CT scan slice. Liver.
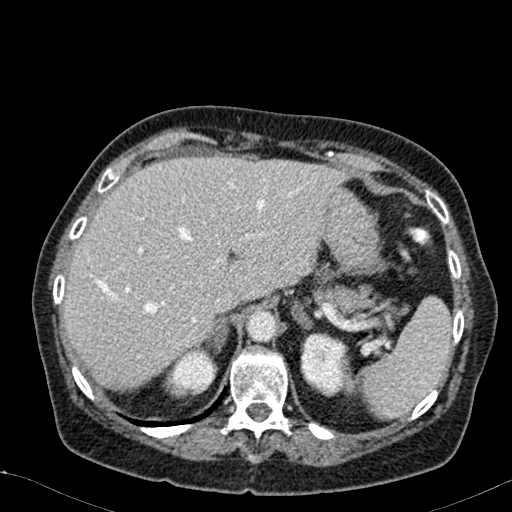

<segmentation>
  <liver>x1=64 y1=157 x2=349 y2=388</liver>
  <kidney>x1=168 y1=348 x2=213 y2=394, x1=301 y1=334 x2=352 y2=394</kidney>
</segmentation>